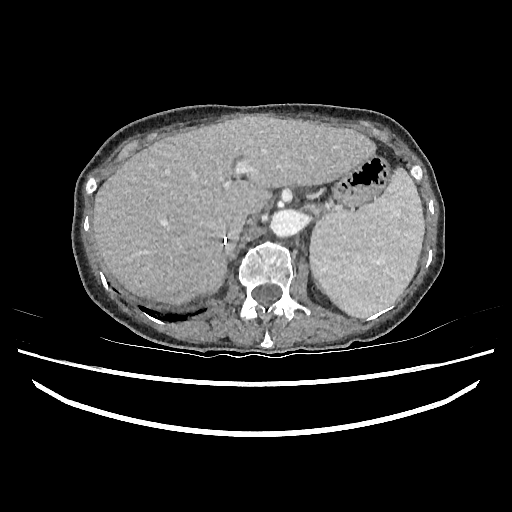

Abdomen, CT scan slice

The liver appears at 94 114 374 303.